CT image 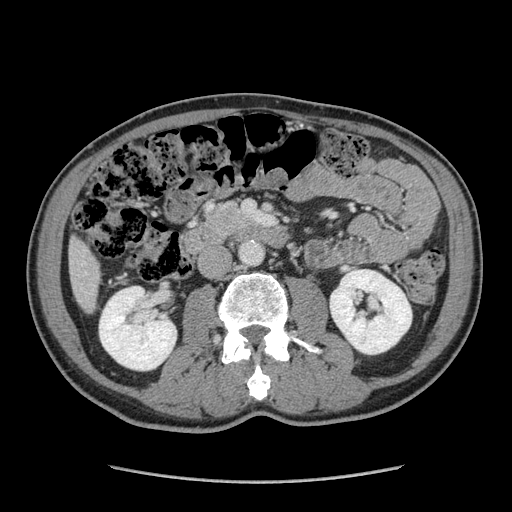
{"pancreas": ["206, 205, 252, 236"]}